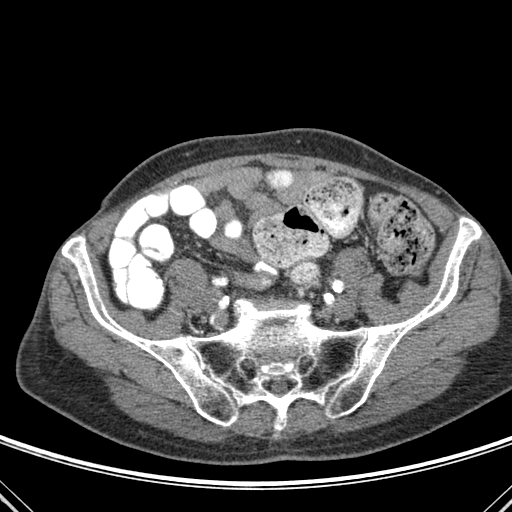
CT image
bone:
  - l=62, t=217, r=481, b=430